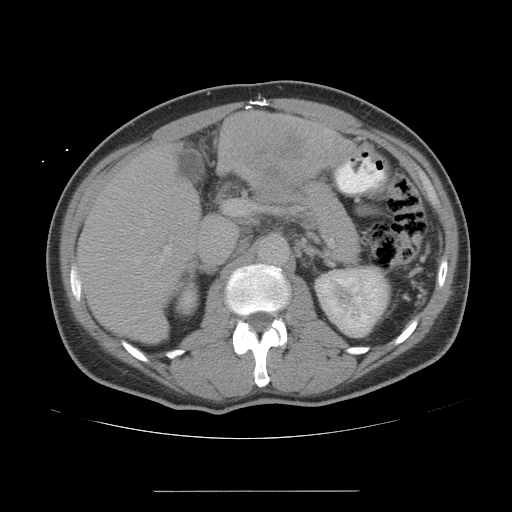

CT scan slice. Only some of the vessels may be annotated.
hepatic_vessel:
  - left=135, top=257, right=140, bottom=263
  - left=156, top=245, right=170, bottom=259
  - left=151, top=280, right=160, bottom=283
  - left=146, top=218, right=150, bottom=224
  - left=156, top=265, right=158, bottom=266
  - left=144, top=279, right=147, bottom=283
  - left=139, top=230, right=143, bottom=233
liver_tumor:
  - left=219, top=112, right=358, bottom=203